Image width 240 mm; Slice 105 of 155
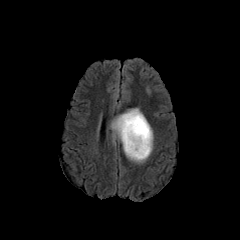
FLAIR magnetic resonance.
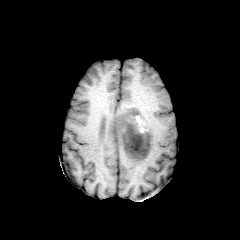
T1-weighted MRI.
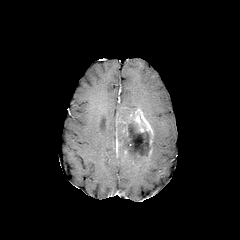
Post-contrast T1-weighted MR of the same slice.
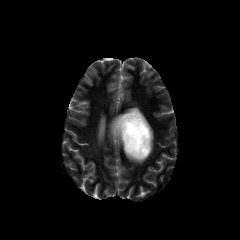
Same slice, T2-weighted MR image.
Non-enhancing tumor core — 118 121 150 158, 120 108 135 120.
Enhancing tumor — 116 109 152 147.
Edema — 124 130 154 163, 110 114 119 147.